FLAIR MRI.
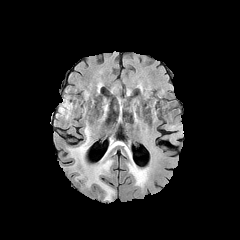
T1-weighted MR image.
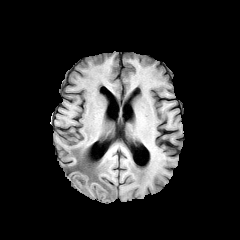
Post-contrast T1-weighted MRI.
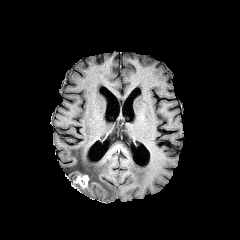
T2-weighted MRI.
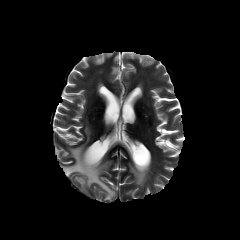
Brain
Segmented structures:
• non-enhancing tumor core: box(66, 158, 93, 185)
• enhancing tumor: box(76, 175, 89, 187)
• edema: box(69, 124, 91, 165); box(87, 142, 114, 200); box(127, 150, 149, 187)